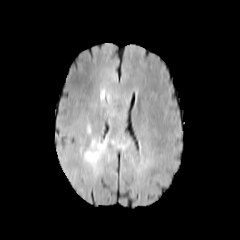
FLAIR MRI.
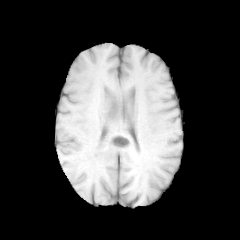
Same slice, T1-weighted MRI.
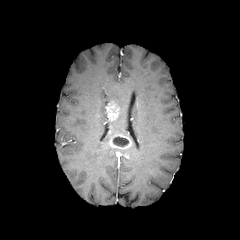
Same slice, post-contrast T1-weighted MR.
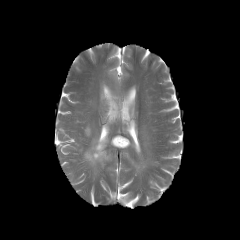
T2-weighted MRI of the same slice.
2 enhancing tumor regions are located at 110,135,132,149; 104,100,120,121. 2 edema regions appear at 104,97,122,118; 83,138,109,169. The non-enhancing tumor core lies within 112,137,129,146.